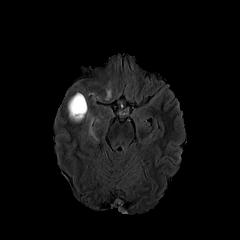
FLAIR MR image.
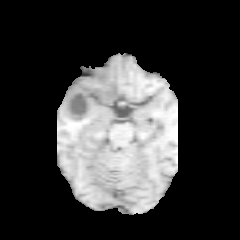
T1-weighted MRI of the same slice.
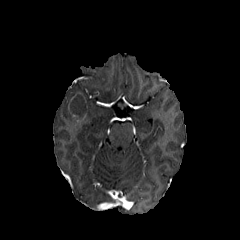
Post-contrast T1-weighted MRI.
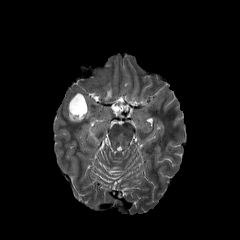
Same slice, T2-weighted MR image.
Head
{"non-enhancing_tumor_core": ["(left=69, top=94, right=86, bottom=115)"], "edema": ["(left=86, top=111, right=99, bottom=140)"], "enhancing_tumor": ["(left=72, top=111, right=86, bottom=120)"]}